Computed tomography; 512x512 px 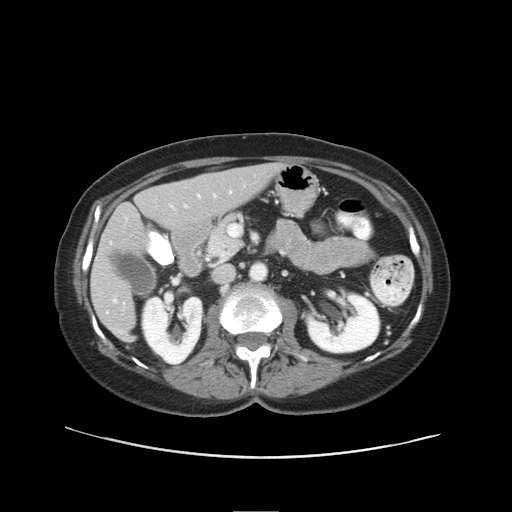 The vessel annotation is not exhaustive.
{
  "hepatic_vessel": [
    "box=[172, 206, 173, 209]",
    "box=[113, 300, 116, 302]",
    "box=[229, 191, 231, 193]",
    "box=[214, 195, 216, 197]",
    "box=[184, 205, 187, 208]",
    "box=[198, 195, 200, 197]"
  ]
}